Field of view 240x240 mm, Head
FLAIR MR image.
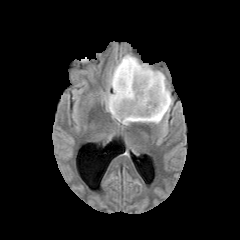
T1-weighted MRI.
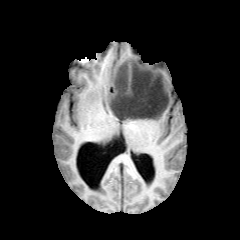
Post-contrast T1-weighted MR image.
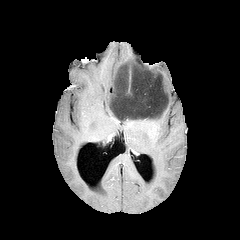
T2-weighted magnetic resonance.
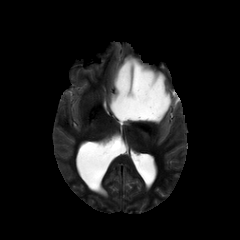
<segmentation>
  <non-enhancing_tumor_core>box(110, 60, 169, 121)</non-enhancing_tumor_core>
  <enhancing_tumor>box(128, 66, 131, 93)</enhancing_tumor>
  <edema>box(103, 53, 173, 126)</edema>
</segmentation>